CT slice | Lung
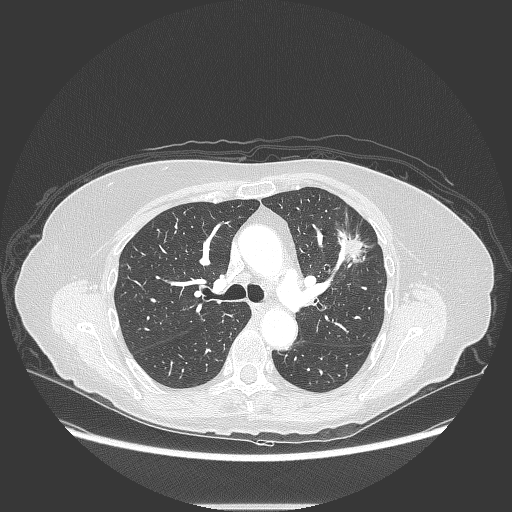
Lung tumor — {"x1": 333, "y1": 210, "x2": 376, "y2": 264}.